Head | Slice index 88
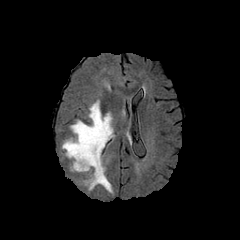
FLAIR MRI.
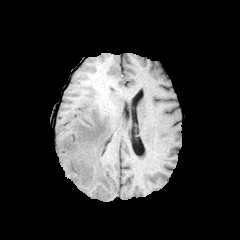
T1-weighted MRI.
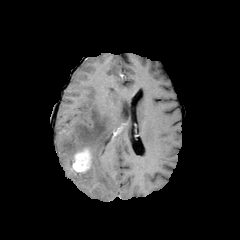
Post-contrast T1-weighted MR.
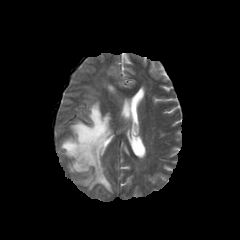
T2-weighted MR of the same slice.
Edema: l=60, t=101, r=113, b=193.
Enhancing tumor: l=68, t=149, r=92, b=173.